512x512. Slice 49 of 90. CT scan slice. 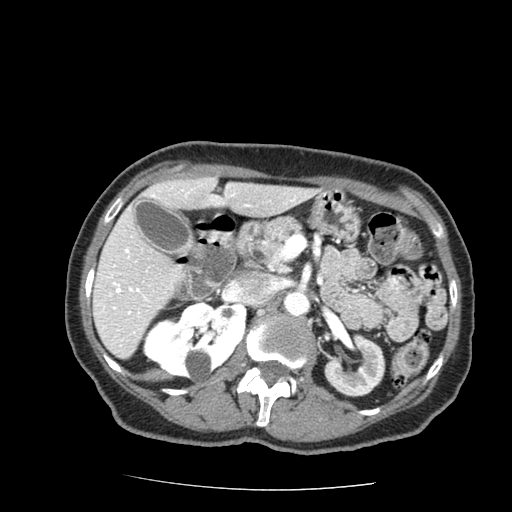 The pancreas appears at [x1=239, y1=214, x2=302, y2=268].